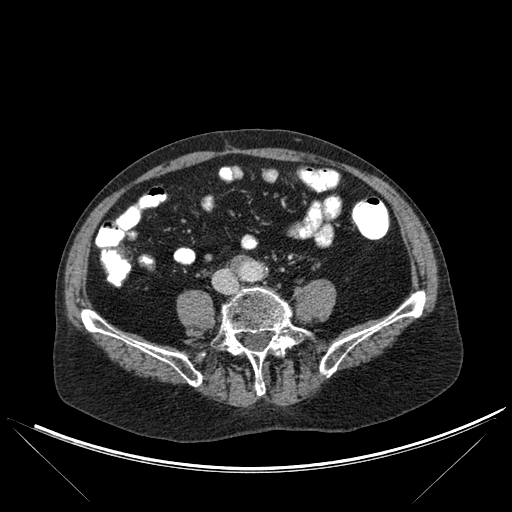 Computed tomography
3 bone regions appear at region(81, 309, 202, 386); region(320, 291, 425, 376); region(221, 288, 307, 395).